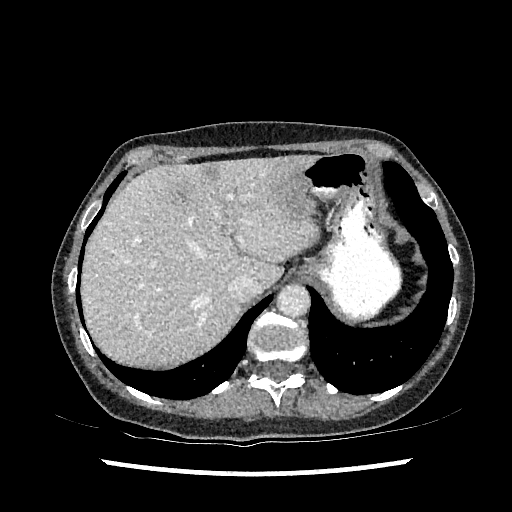

CT slice
liver: [81, 155, 318, 365] | liver lesion: [273, 161, 309, 219], [169, 180, 196, 205], [207, 165, 219, 179]